Field of view 240 mm wide, 1.00 mm slice spacing
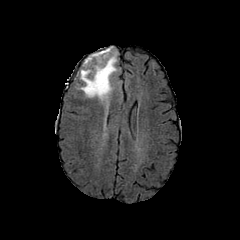
FLAIR MR.
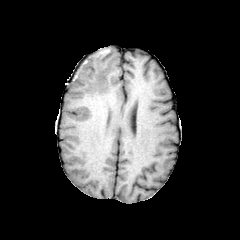
T1-weighted magnetic resonance of the same slice.
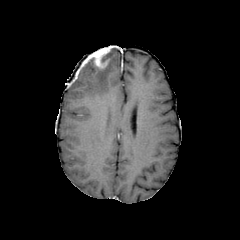
Same slice, post-contrast T1-weighted MR image.
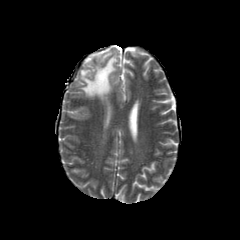
T2-weighted MRI.
Enhancing tumor at 82, 46, 113, 69.
Non-enhancing tumor core at 102, 48, 114, 62; 86, 58, 107, 75.
Edema at 75, 49, 118, 103.